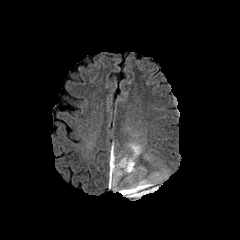
FLAIR MR.
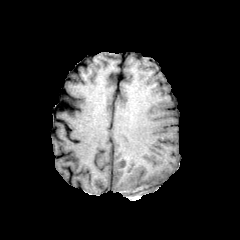
Same slice, T1-weighted MR image.
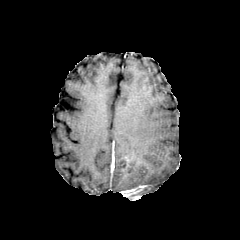
Post-contrast T1-weighted MR image of the same slice.
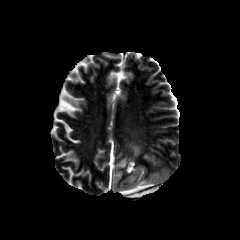
T2-weighted magnetic resonance.
Annotated regions:
* edema: x1=109, y1=145, x2=157, y2=196
* enhancing tumor: x1=121, y1=185, x2=145, y2=196